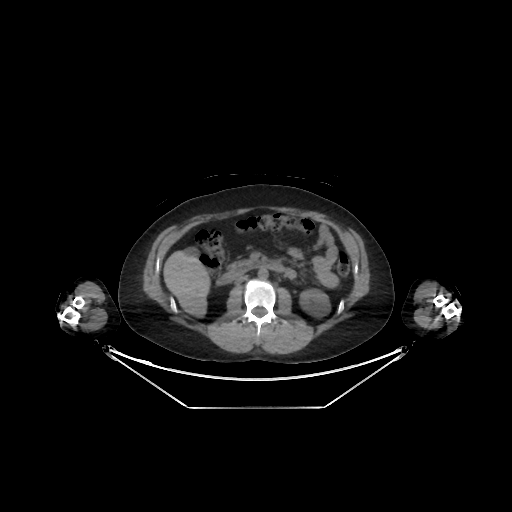

Computed tomography

Kidney at [x1=299, y1=288, x2=330, y2=317].
Liver at [x1=163, y1=250, x2=209, y2=316].